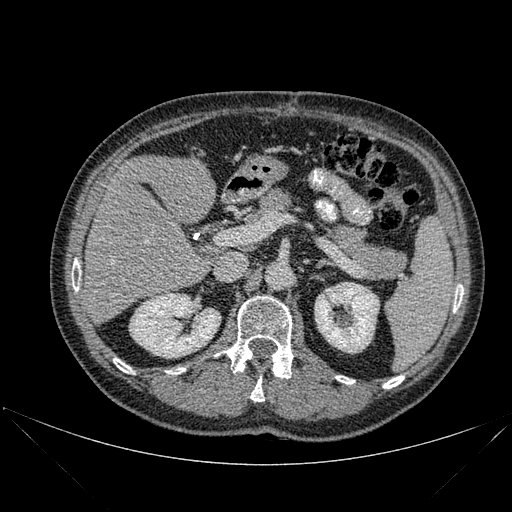 CT slice | Image size 512x512

bone:
  - box(72, 258, 79, 291)
  - box(166, 368, 185, 374)
  - box(221, 296, 293, 378)
  - box(383, 375, 404, 388)
  - box(453, 286, 463, 312)
  - box(335, 376, 354, 384)
  - box(113, 358, 134, 373)
  - box(250, 376, 264, 401)
liver:
  - box(84, 155, 216, 323)
kidney:
  - box(315, 282, 379, 352)
  - box(129, 293, 220, 357)